Head | 240x240 px
FLAIR MR.
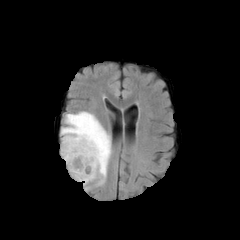
T1-weighted MR image.
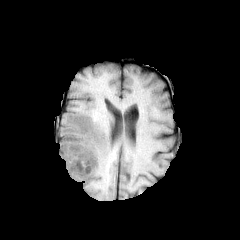
Post-contrast T1-weighted MRI.
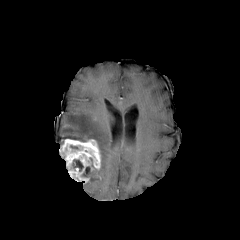
T2-weighted MRI.
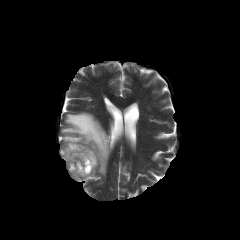
{
  "enhancing_tumor": [
    "[60, 139, 101, 183]"
  ],
  "edema": [
    "[61, 112, 110, 181]"
  ]
}